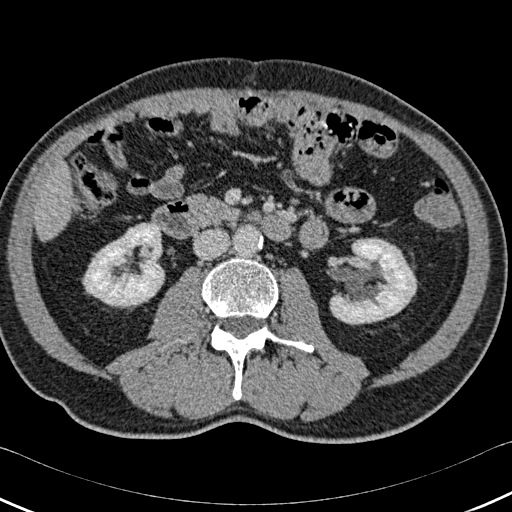

Liver. 512x512 px. CT image.

{
  "liver": [
    "bbox=[35, 166, 72, 239]"
  ],
  "kidney": [
    "bbox=[84, 223, 163, 305]",
    "bbox=[331, 239, 415, 323]"
  ],
  "bone": [
    "bbox=[211, 325, 313, 399]",
    "bbox=[201, 258, 277, 318]"
  ]
}